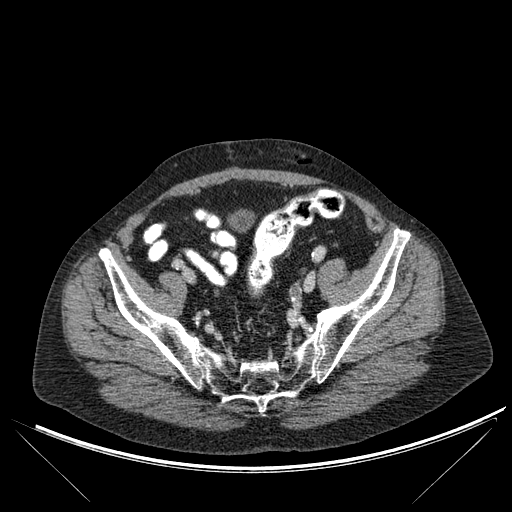

CT. Segmented structures:
- bone: [99,229,410,412]